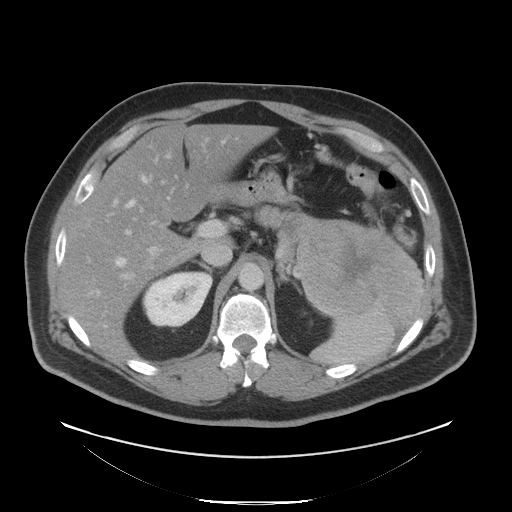
512x512 px, CT slice

3 pancreas regions are located at (x1=336, y1=219, x2=423, y2=329), (x1=256, y1=206, x2=296, y2=230), (x1=302, y1=232, x2=307, y2=253). The pancreatic tumor appears at (x1=281, y1=213, x2=417, y2=313).